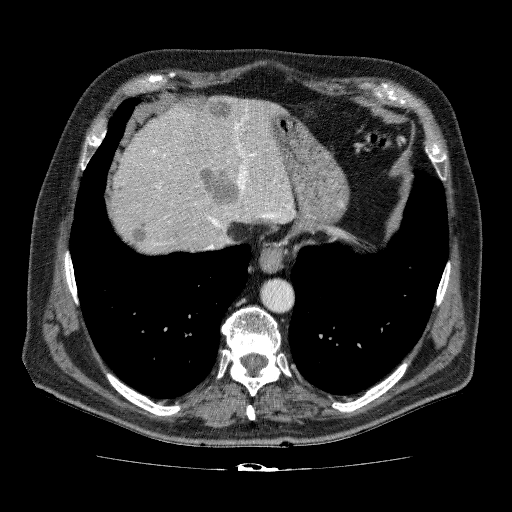
CT scan slice
hepatic lesion: x1=179, y1=95, x2=232, y2=119; x1=129, y1=219, x2=149, y2=244; x1=113, y1=183, x2=126, y2=196; x1=259, y1=188, x2=272, y2=197; x1=194, y1=204, x2=209, y2=214; x1=197, y1=164, x2=238, y2=207; x1=167, y1=228, x2=182, y2=241 | liver: x1=108, y1=95, x2=295, y2=252